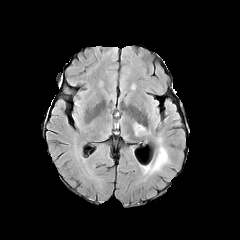
FLAIR MR.
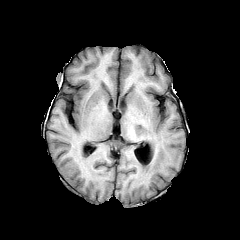
Same slice, T1-weighted MRI.
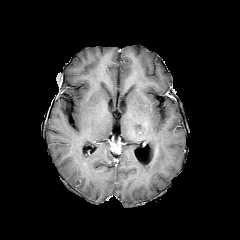
Post-contrast T1-weighted MR image.
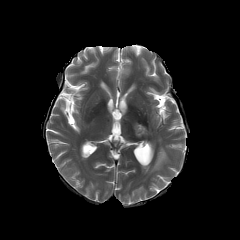
Same slice, T2-weighted magnetic resonance.
Head
2 edema regions appear at region(134, 123, 145, 135); region(140, 144, 169, 175).